Slice 8/34. Magnetic resonance. Medial temporal lobe.
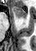 Posterior hippocampus = (left=22, top=23, right=26, bottom=25).
Anterior hippocampus = (left=12, top=6, right=28, bottom=22).